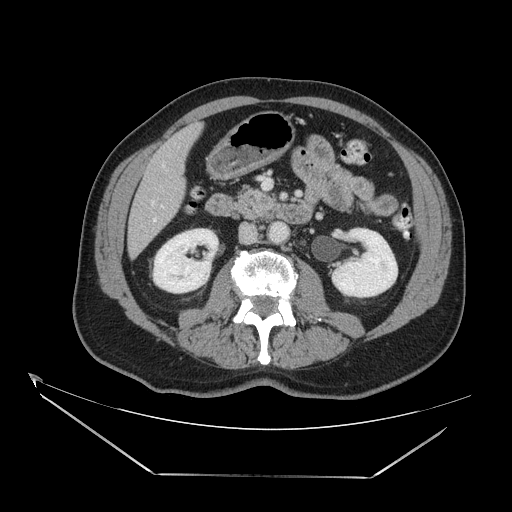
Computed tomography. 512x512 px. Abdomen.
Pancreas at bbox(239, 190, 271, 219).